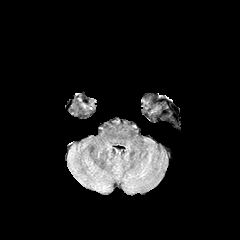
FLAIR MR.
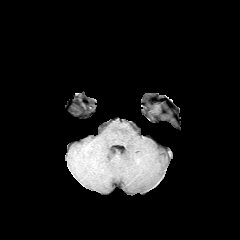
Same slice, T1-weighted MR.
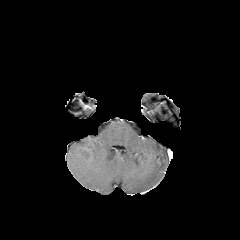
Post-contrast T1-weighted MR.
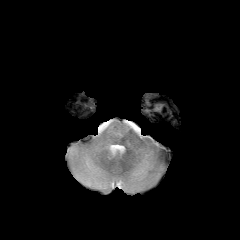
T2-weighted MRI.
Findings:
• edema: x1=85 y1=159 x2=96 y2=179, x1=126 y1=169 x2=143 y2=189